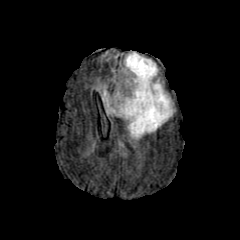
FLAIR MRI.
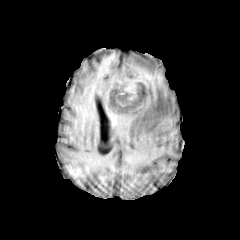
T1-weighted MRI.
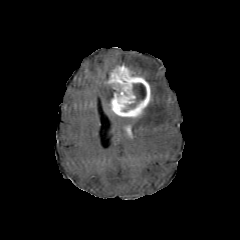
Post-contrast T1-weighted MR image of the same slice.
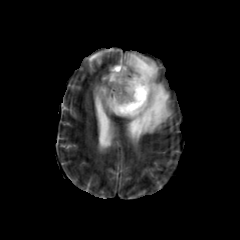
T2-weighted magnetic resonance of the same slice.
Head.
Findings:
* enhancing tumor: region(108, 64, 150, 117)
* non-enhancing tumor core: region(125, 83, 146, 109)
* edema: region(96, 84, 113, 114); region(123, 51, 173, 139)